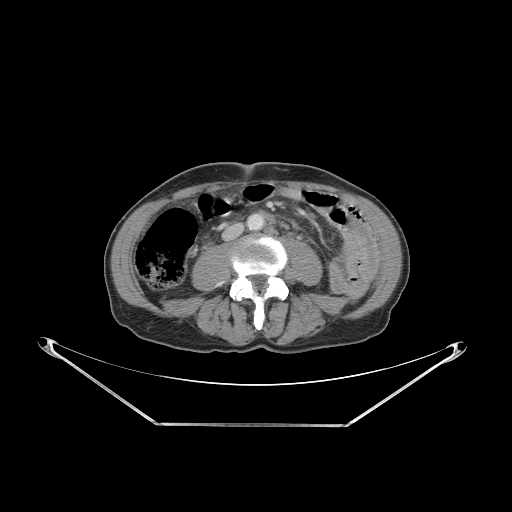 CT image
* bone: bbox(230, 237, 287, 329)